Abdomen, Slice 413/696, CT scan slice 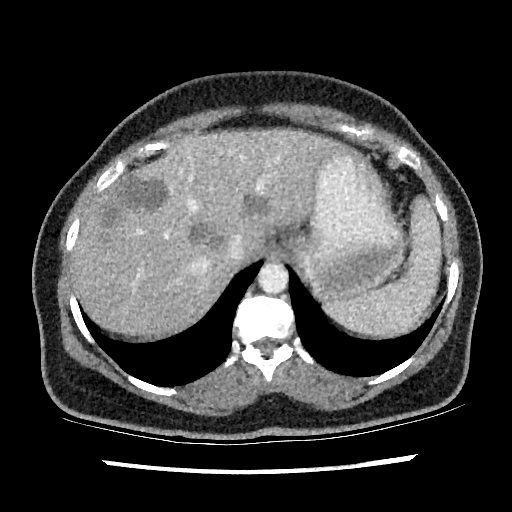

<segmentation>
  <liver>(x1=74, y1=130, x2=351, y2=335)</liver>
  <focal_liver_lesion>(x1=190, y1=225, x2=221, y2=248), (x1=100, y1=173, x2=164, y2=225), (x1=244, y1=195, x2=266, y2=213), (x1=102, y1=235, x2=109, y2=242)</focal_liver_lesion>
</segmentation>